Slice 115 of 155, Head, Field of view 240 mm wide, 1.00 mm slice spacing
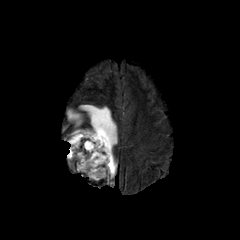
FLAIR MR image.
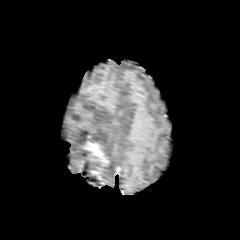
Same slice, T1-weighted magnetic resonance.
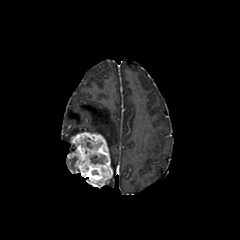
Post-contrast T1-weighted MR image.
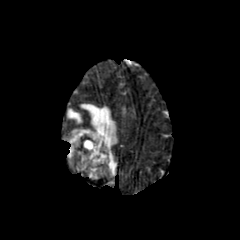
T2-weighted MR.
{"edema": ["(left=67, top=110, right=81, bottom=125)", "(left=111, top=151, right=117, bottom=174)", "(left=79, top=104, right=117, bottom=150)"], "enhancing_tumor": ["(left=66, top=129, right=113, bottom=183)"]}